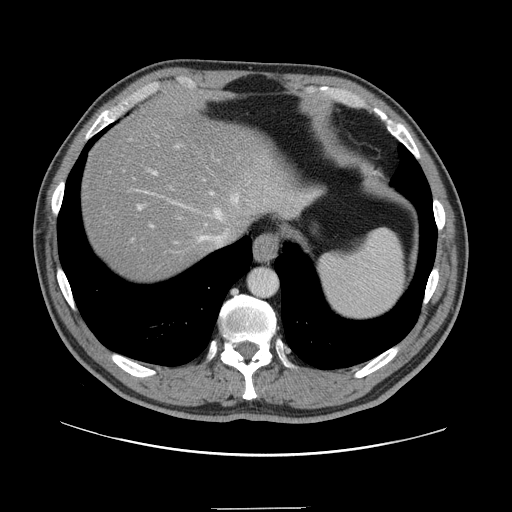

Image size 512x512 | CT
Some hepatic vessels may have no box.
hepatic vessel: box(232, 196, 238, 203); box(176, 145, 179, 148); box(211, 210, 222, 218); box(200, 236, 223, 244); box(149, 170, 156, 174); box(211, 192, 212, 195); box(138, 205, 144, 210); box(173, 202, 182, 205); box(151, 225, 152, 227)